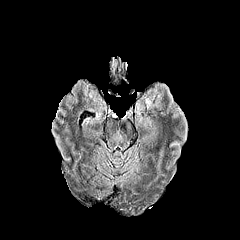
FLAIR MR.
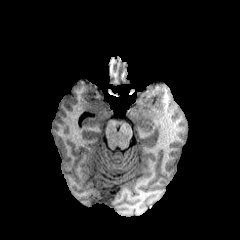
T1-weighted MRI of the same slice.
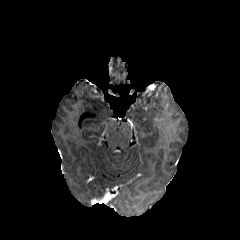
Post-contrast T1-weighted MR.
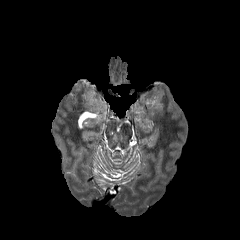
T2-weighted MR image.
Image size 240x240; Head
<segmentation>
  <edema>144 95 154 108</edema>
</segmentation>